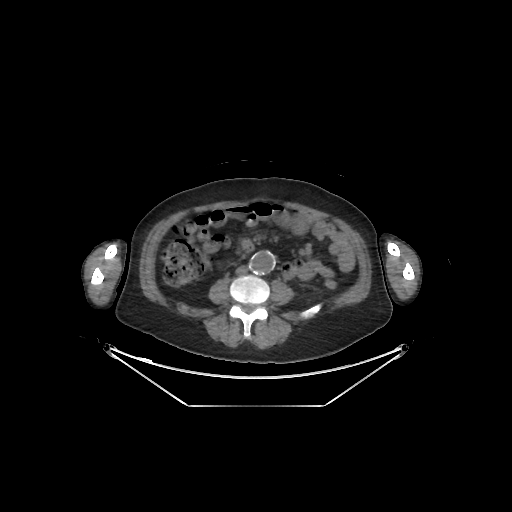
Computed tomography. bone: [388, 243, 399, 257], [230, 271, 269, 336], [91, 244, 116, 285], [301, 305, 319, 317], [403, 263, 414, 281]